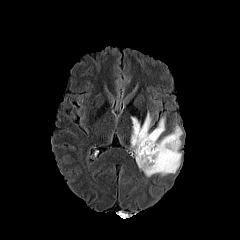
FLAIR MRI.
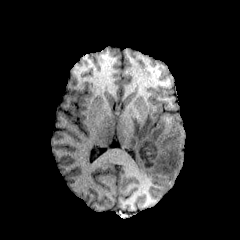
Same slice, T1-weighted MR.
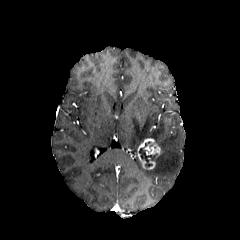
Same slice, post-contrast T1-weighted MR.
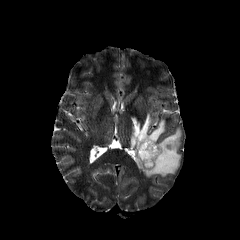
T2-weighted MR.
Head
enhancing tumor: left=137, top=138, right=163, bottom=169 | edema: left=130, top=113, right=164, bottom=152; left=136, top=128, right=182, bottom=177 | non-enhancing tumor core: left=139, top=148, right=156, bottom=162